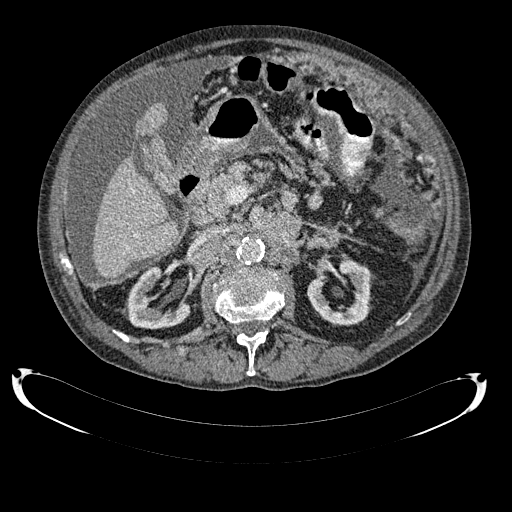

Computed tomography. 512x512 px.
{"liver": ["region(134, 103, 166, 155)", "region(92, 155, 178, 281)"], "kidney": ["region(128, 267, 189, 328)", "region(307, 258, 370, 324)"]}